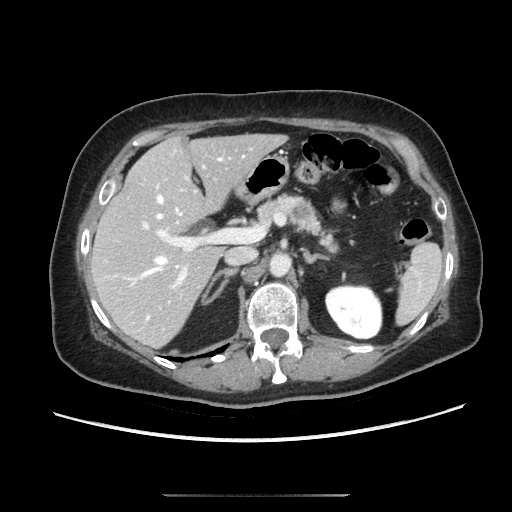 CT
pancreatic tumor: rect(292, 204, 310, 220) | pancreas: rect(258, 196, 336, 252)